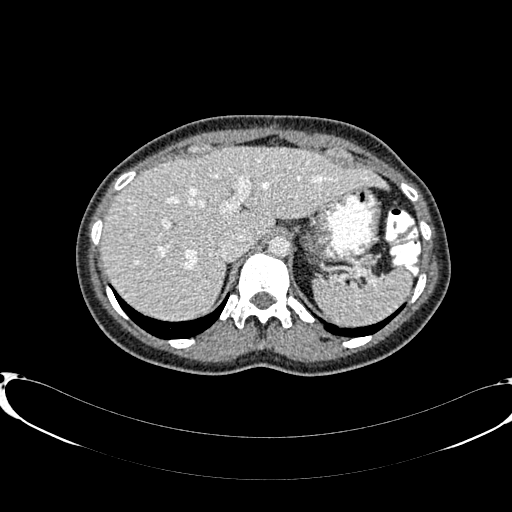

Computed tomography, Liver
- liver: x1=102 y1=147 x2=389 y2=318